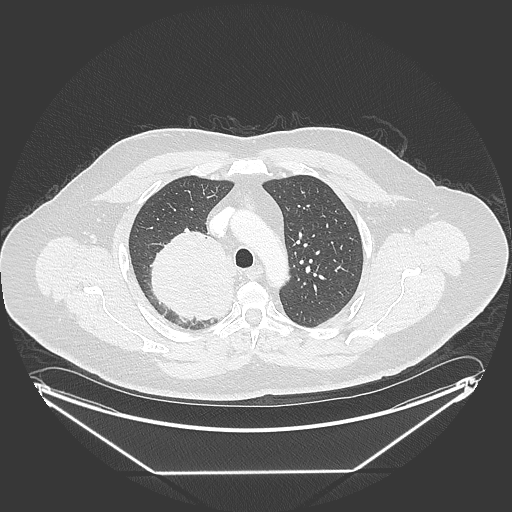 CT scan slice.

{"lung_tumor": ["l=148, t=226, r=232, b=324"]}